Slice 315/689. Liver. Computed tomography.

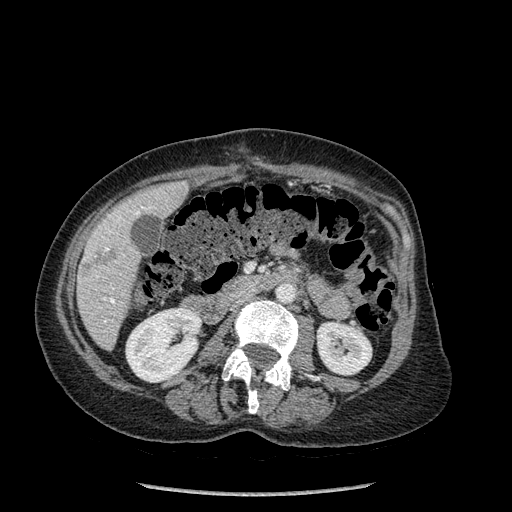
Bone: box=[222, 300, 298, 413].
Liver lesion: box=[83, 250, 115, 273].
Liver: box=[77, 181, 188, 351].
Kidney: box=[317, 322, 371, 374]; box=[126, 308, 201, 382].